MRI. 35x56. Slice index 8. Hippocampus.
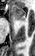
Anterior hippocampus: x1=12, y1=5, x2=25, y2=19.